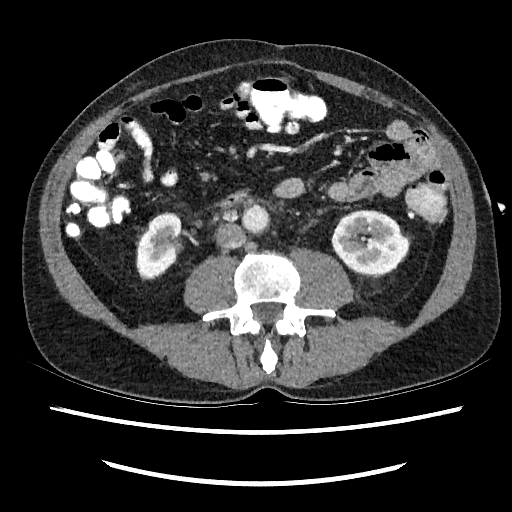
Image size 512x512; CT; Abdomen

Kidney at x1=332, y1=211, x2=407, y2=273; x1=137, y1=215, x2=180, y2=276.